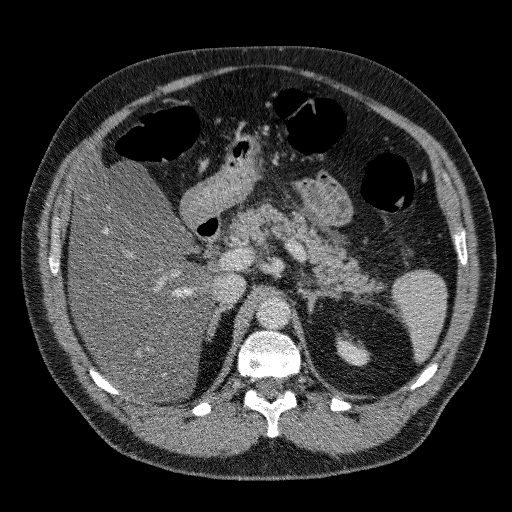

CT scan slice.

The kidney is at <bbox>339, 342, 365, 363</bbox>. The liver is bounded by <bbox>68, 153, 216, 400</bbox>.